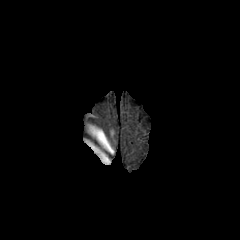
FLAIR magnetic resonance.
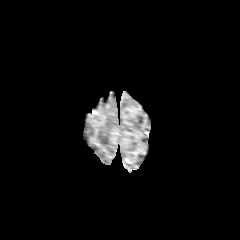
T1-weighted MR image of the same slice.
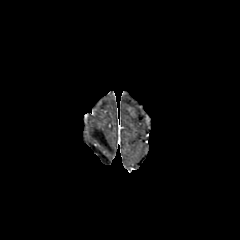
Post-contrast T1-weighted MR.
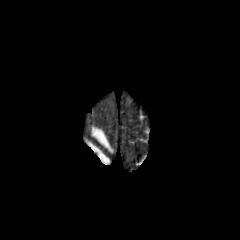
Same slice, T2-weighted MRI.
<segmentation>
  <edema>left=86, top=140, right=110, bottom=164; left=90, top=126, right=114, bottom=153</edema>
</segmentation>